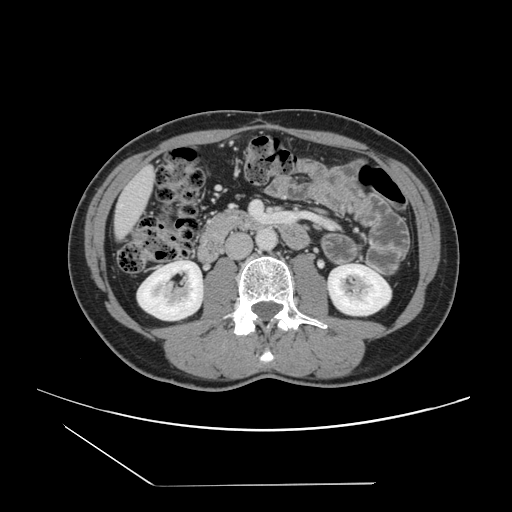 Liver. CT. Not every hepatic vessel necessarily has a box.
The hepatic vessel lies within (x1=119, y1=204, x2=122, y2=205).